FLAIR MRI.
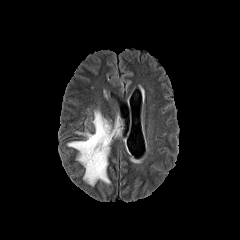
T1-weighted magnetic resonance.
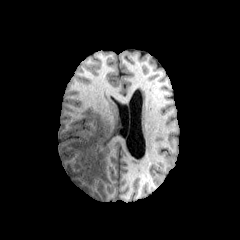
Post-contrast T1-weighted MR.
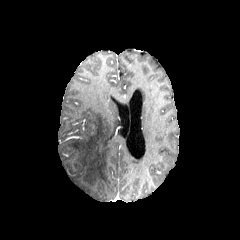
T2-weighted MR image.
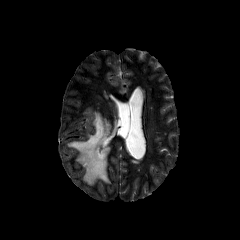
Brain.
The edema lies within (x1=67, y1=109, x2=122, y2=185).